Field of view 340 mm wide, 5.00 mm slice spacing, Computed tomography, Slice index 26

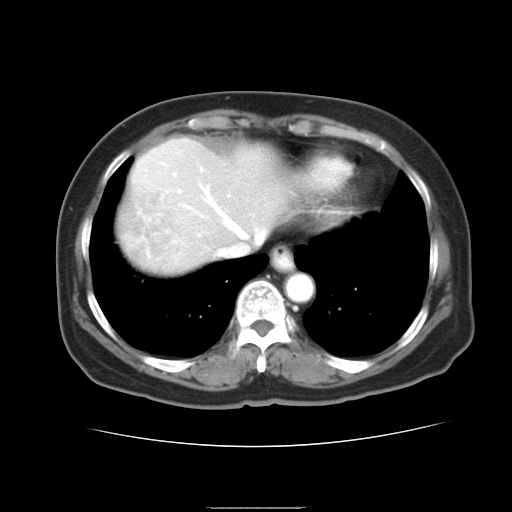

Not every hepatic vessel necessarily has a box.
The liver tumor appears at (120,186,182,269). 9 hepatic vessel regions are bounded by (178,190,179,192), (199,185,245,237), (200,215,201,216), (180,204,181,205), (200,168,202,170), (219,246,247,255), (184,206,192,209), (173,173,174,175), (255,231,262,243).